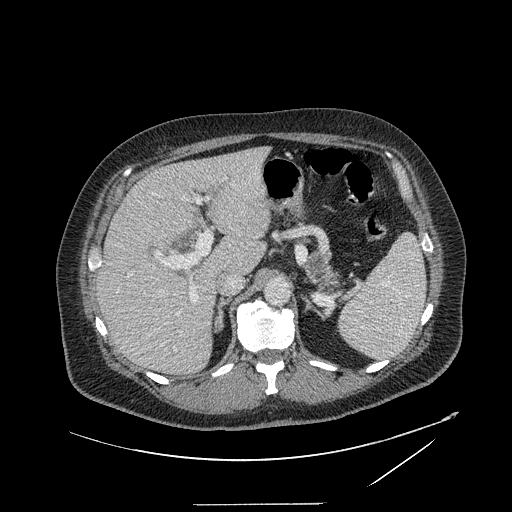

CT slice | 512x512 px
Pancreas: bounding box rect(306, 252, 342, 293).